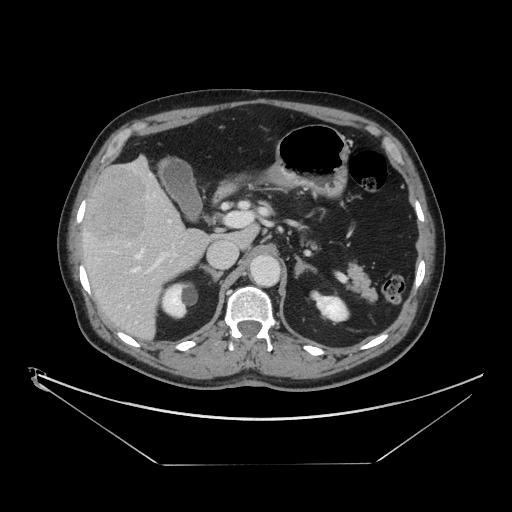
CT.

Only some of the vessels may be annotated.
liver tumor: {"x1": 84, "y1": 165, "x2": 148, "y2": 245} | hepatic vessel: {"x1": 136, "y1": 249, "x2": 143, "y2": 258}, {"x1": 151, "y1": 253, "x2": 167, "y2": 268}, {"x1": 168, "y1": 220, "x2": 171, "y2": 222}, {"x1": 133, "y1": 267, "x2": 139, "y2": 271}, {"x1": 127, "y1": 306, "x2": 129, "y2": 308}, {"x1": 153, "y1": 195, "x2": 154, "y2": 197}, {"x1": 173, "y1": 254, "x2": 175, "y2": 255}